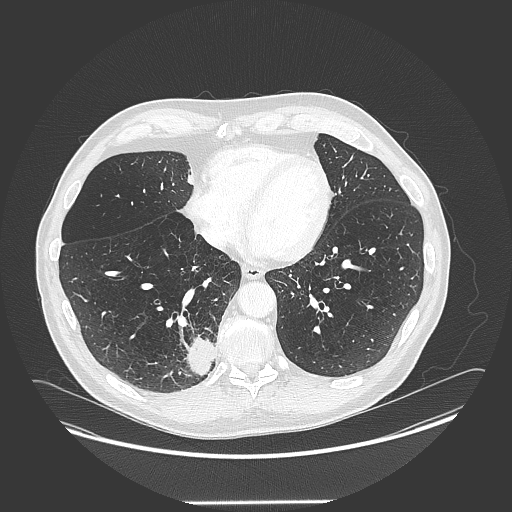

CT slice. 512x512 px. Thorax.

Lung tumor: bounding box l=187, t=338, r=216, b=374.